Pelvis
T2-weighted magnetic resonance.
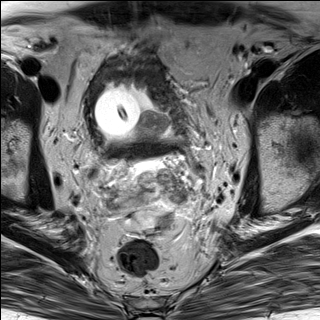
ADC MRI.
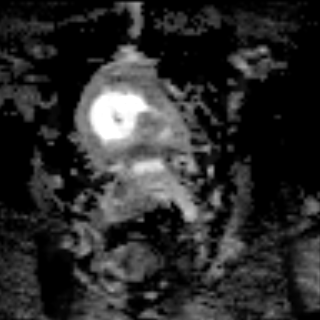
Prostate transition zone — [x1=139, y1=114, x2=164, y2=138].